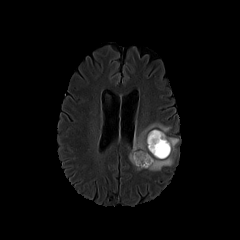
FLAIR MRI.
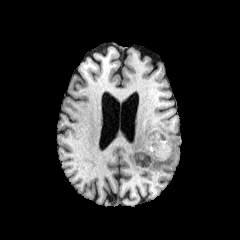
Same slice, T1-weighted MR image.
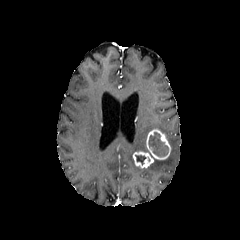
Post-contrast T1-weighted MR image.
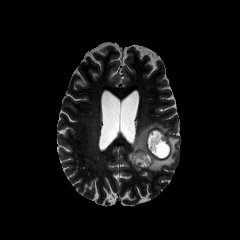
T2-weighted MR image.
Head
<segmentation>
  <edema>(x1=128, y1=122, x2=171, y2=171), (x1=148, y1=137, x2=178, y2=171)</edema>
  <enhancing_tumor>(x1=132, y1=128, x2=171, y2=168)</enhancing_tumor>
  <non-enhancing_tumor_core>(x1=134, y1=155, x2=146, y2=165), (x1=148, y1=132, x2=169, y2=157)</non-enhancing_tumor_core>
</segmentation>